Slice 94 of 151, Computed tomography 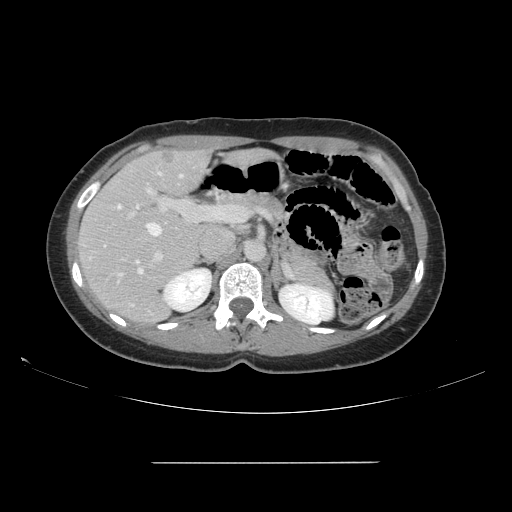
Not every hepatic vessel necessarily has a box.
13 hepatic vessel regions are bounded by 129,304,133,306; 147,183,155,195; 136,260,138,262; 157,170,160,174; 179,174,183,177; 153,252,161,261; 137,205,138,208; 139,268,142,273; 146,222,161,235; 159,198,175,210; 117,273,121,277; 118,204,121,208; 130,213,134,216. The liver tumor appears at 162,153,176,163.